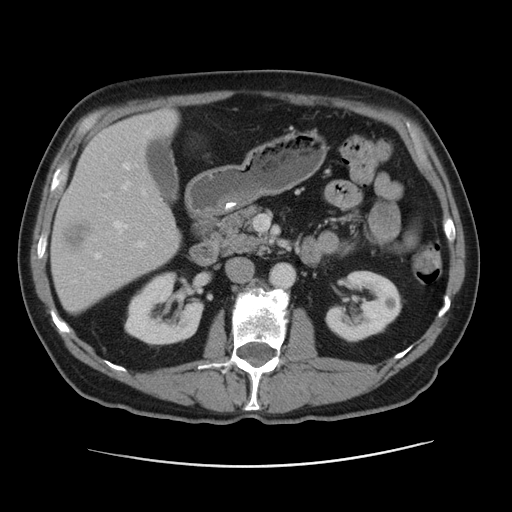 CT
Segmented structures:
* liver: [50,111,178,309]
* kidney: [325,271,401,341], [126,274,201,344]
* focal liver lesion: [63,221,91,246]